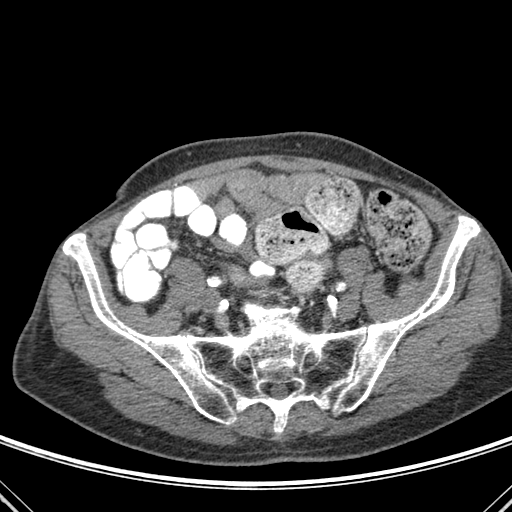 512x512, CT scan slice
Bone: bounding box x1=62, y1=216, x2=480, y2=432.